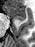 35x47 px | Magnetic resonance
Anterior hippocampus: bounding box 8, 6, 25, 19.
Posterior hippocampus: bounding box 19, 20, 22, 20.